Slice 324/826, Computed tomography

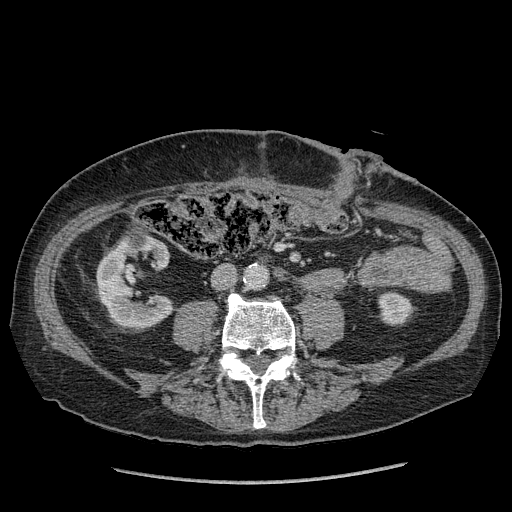

kidney:
  - bbox(97, 241, 172, 328)
  - bbox(379, 292, 412, 325)
  - bbox(141, 239, 168, 268)